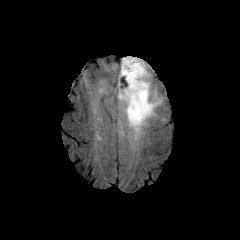
FLAIR MR.
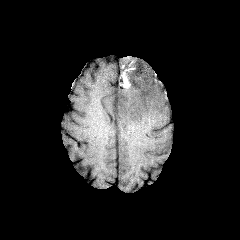
T1-weighted MRI.
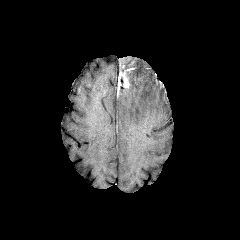
Post-contrast T1-weighted MR image.
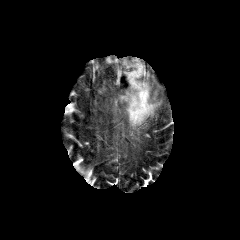
T2-weighted MRI.
240x240 px | Head
edema: bbox(117, 57, 161, 141) | enhancing tumor: bbox(118, 64, 133, 87) | non-enhancing tumor core: bbox(120, 58, 136, 85)